Liver; CT slice

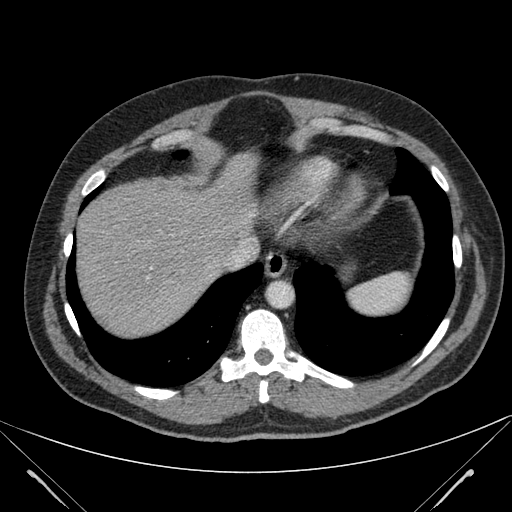
Liver at x1=77, y1=154, x2=258, y2=337.